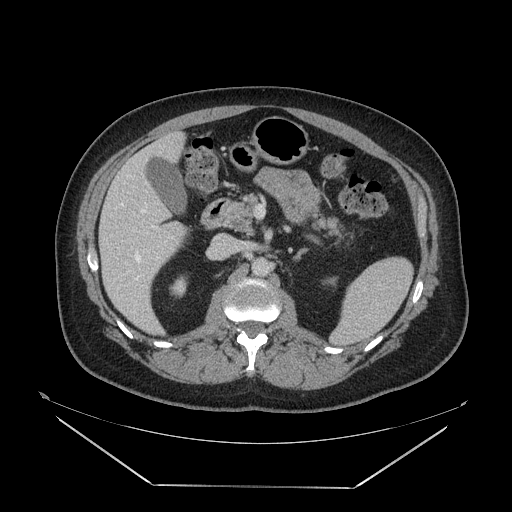

CT scan slice
Segmented structures:
* pancreas: rect(227, 197, 255, 228); rect(315, 218, 339, 232)